Computed tomography. Image size 512x512. Slice 81 of 146.

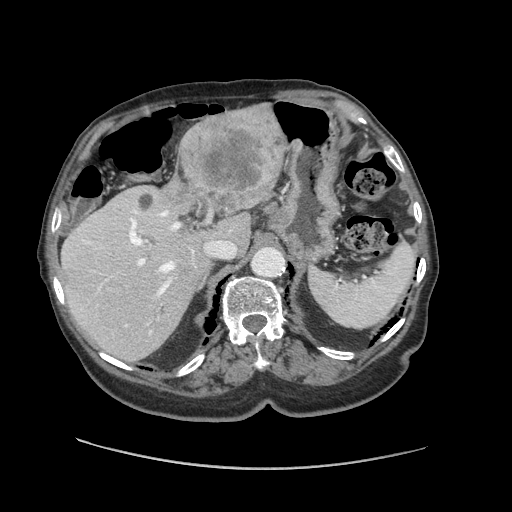
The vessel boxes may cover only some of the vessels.
Annotated regions:
• hepatic vessel: {"x1": 171, "y1": 223, "x2": 179, "y2": 228}, {"x1": 138, "y1": 259, "x2": 144, "y2": 264}, {"x1": 160, "y1": 211, "x2": 167, "y2": 215}, {"x1": 204, "y1": 241, "x2": 235, "y2": 257}, {"x1": 159, "y1": 261, "x2": 174, "y2": 272}, {"x1": 158, "y1": 280, "x2": 169, "y2": 295}, {"x1": 130, "y1": 231, "x2": 141, "y2": 245}
• liver tumor: {"x1": 171, "y1": 108, "x2": 280, "y2": 224}